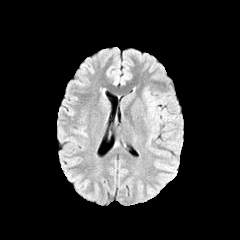
FLAIR MRI.
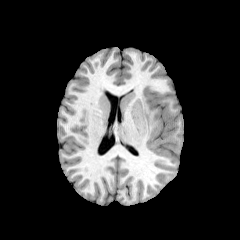
Same slice, T1-weighted MR image.
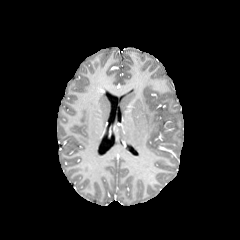
Post-contrast T1-weighted MR.
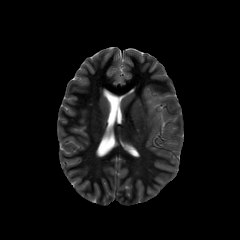
T2-weighted MR.
edema: rect(147, 95, 163, 116)